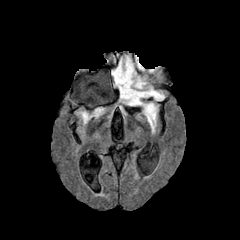
FLAIR MR image.
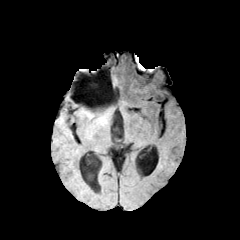
Same slice, T1-weighted MRI.
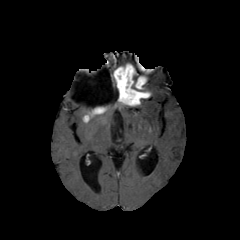
Same slice, post-contrast T1-weighted magnetic resonance.
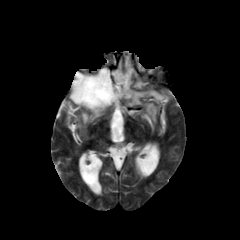
T2-weighted MR image of the same slice.
Head
Edema: <bbox>146, 85, 164, 100</bbox>, <bbox>140, 98, 157, 128</bbox>, <bbox>118, 54, 131, 65</bbox>.
Non-enhancing tumor core: <bbox>92, 106, 104, 113</bbox>.
Enhancing tumor: <bbox>113, 63, 150, 105</bbox>.